CT slice; Field of view 369 mm wide, 1.50 mm slice spacing; Liver

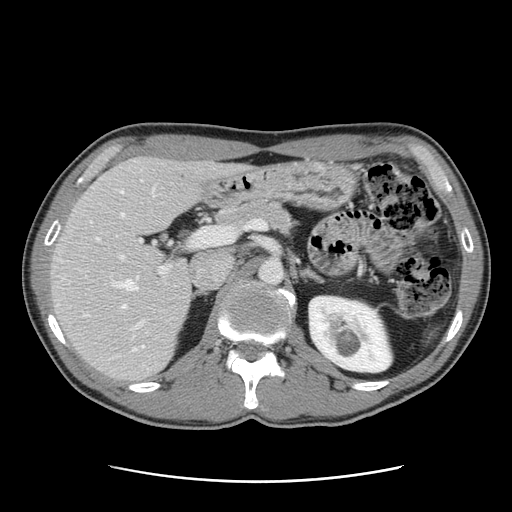
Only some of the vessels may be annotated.
<segmentation>
  <hepatic_vessel>(120, 256, 124, 259), (133, 348, 136, 350), (120, 190, 122, 192), (114, 280, 137, 290), (152, 187, 154, 197), (121, 213, 123, 216), (141, 345, 143, 347), (90, 221, 91, 222), (96, 237, 98, 240), (158, 265, 170, 274), (139, 239, 141, 241), (130, 320, 143, 331), (122, 305, 125, 307), (84, 315, 87, 315)</hepatic_vessel>
</segmentation>